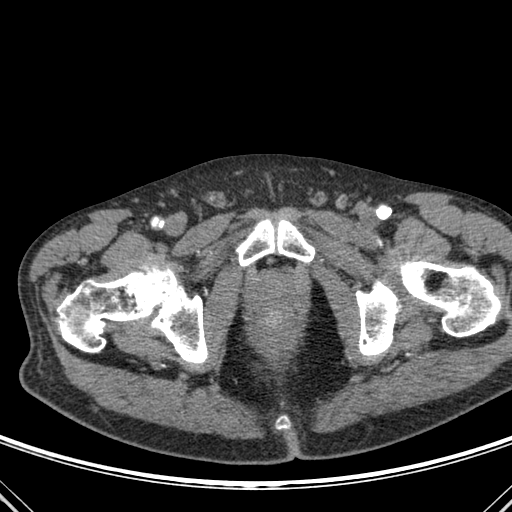

Image size 512x512; CT scan slice
<segmentation>
  <bone>x1=355, y1=260, x2=501, y2=355; x1=236, y1=219, x2=314, y2=266; x1=277, y1=417, x2=288, y2=428; x1=57, y1=265, x2=207, y2=363</bone>
</segmentation>